Brain; Slice index 109
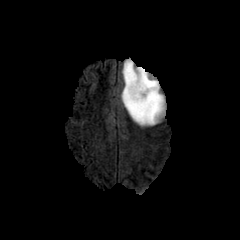
FLAIR MRI.
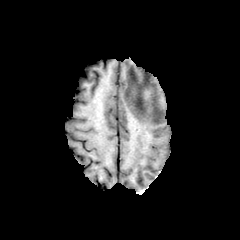
T1-weighted MR image.
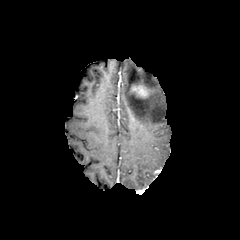
Post-contrast T1-weighted MR image of the same slice.
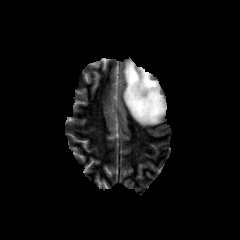
T2-weighted MR.
{"non-enhancing_tumor_core": ["bbox(129, 80, 148, 102)"], "edema": ["bbox(121, 60, 165, 125)"], "enhancing_tumor": ["bbox(131, 85, 146, 96)"]}